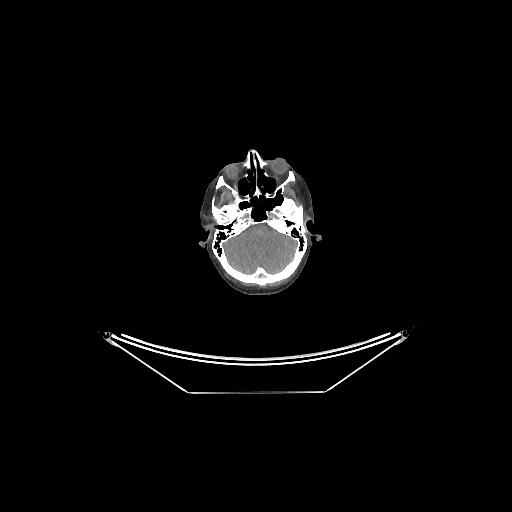 CT slice. Head.

Brain: bbox=[239, 213, 250, 222]; bbox=[222, 223, 298, 274]; bbox=[266, 211, 279, 220].